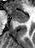 MRI slice.

anterior hippocampus: [8, 8, 29, 17] | posterior hippocampus: [15, 18, 29, 23]